FLAIR MRI.
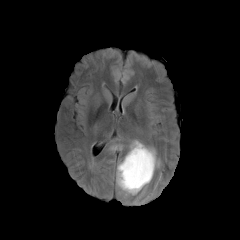
T1-weighted magnetic resonance.
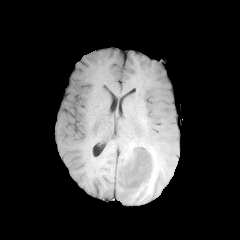
Post-contrast T1-weighted magnetic resonance.
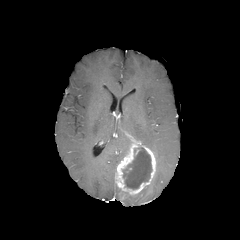
T2-weighted MR image.
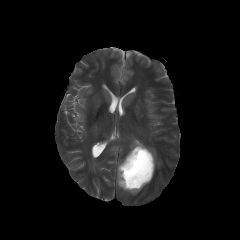
240x240.
Enhancing tumor: bounding box (left=116, top=143, right=155, bottom=193).
Edema: bounding box (left=126, top=138, right=161, bottom=168).
Non-enhancing tumor core: bounding box (left=122, top=147, right=151, bottom=188).